512x512 | Abdomen | CT image

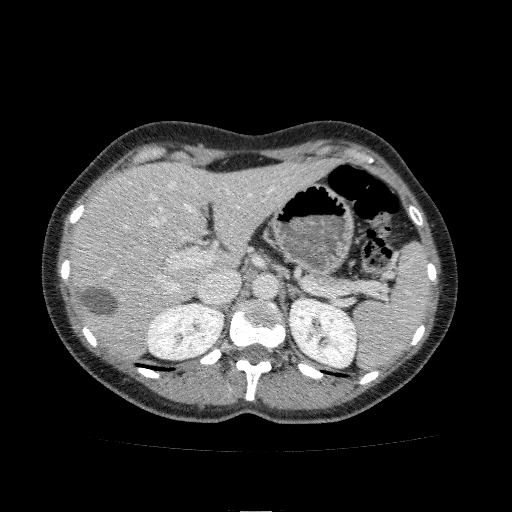

{"kidney": ["bbox=[146, 304, 223, 359]", "bbox=[290, 299, 356, 367]"], "liver": ["bbox=[69, 158, 336, 357]"]}